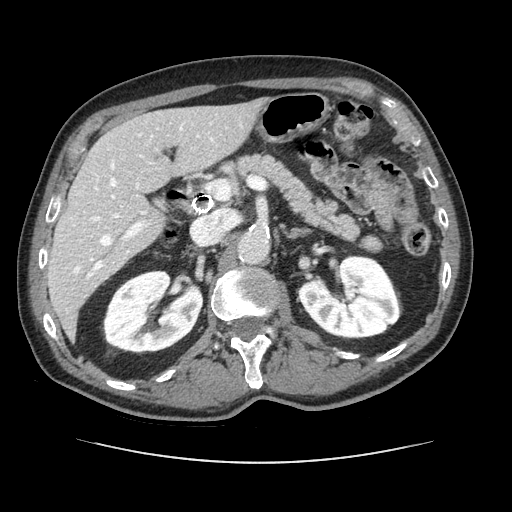

CT scan slice
<segmentation>
  <pancreas>box=[237, 155, 380, 251]</pancreas>
</segmentation>